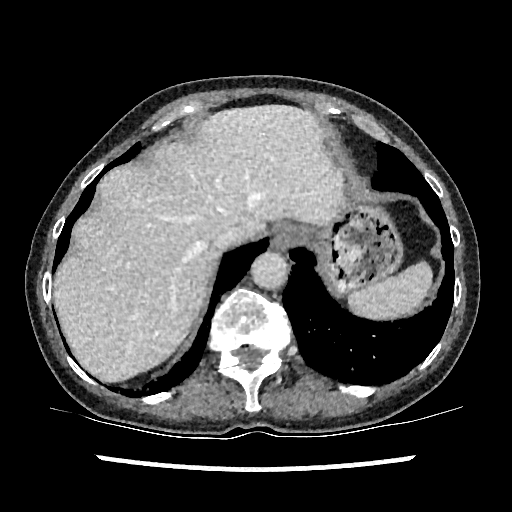 Computed tomography.

Annotated regions:
* liver: (54, 107, 342, 380)